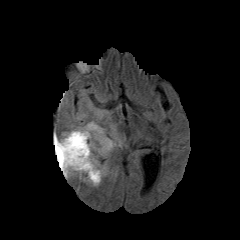
FLAIR MR image.
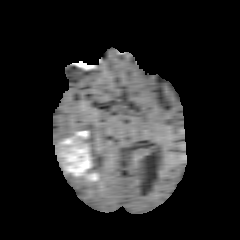
T1-weighted MRI.
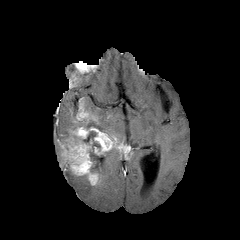
Same slice, post-contrast T1-weighted MR image.
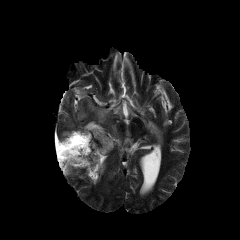
T2-weighted MRI.
enhancing_tumor:
  - region(57, 126, 123, 184)
non-enhancing_tumor_core:
  - region(82, 131, 95, 143)
  - region(55, 138, 63, 164)
  - region(89, 146, 103, 172)
edema:
  - region(104, 146, 117, 158)
  - region(64, 172, 89, 183)
  - region(106, 132, 125, 150)
  - region(60, 131, 71, 139)
  - region(90, 160, 109, 185)
  - region(82, 110, 108, 131)